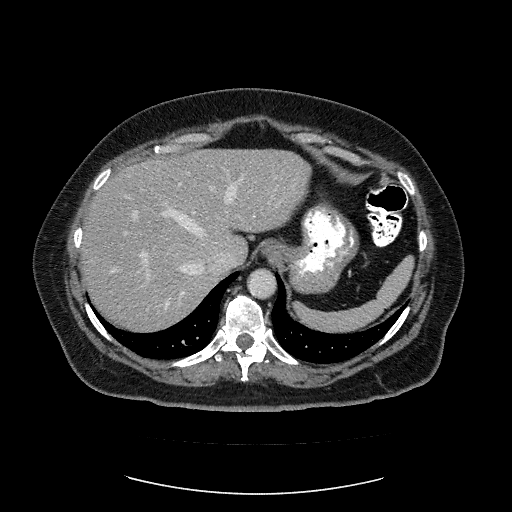
CT scan slice. Abdomen. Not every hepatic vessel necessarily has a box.
<segmentation partial="true">
  <hepatic_vessel shown="15" total="17">x1=126, y1=195, x2=130, y2=198; x1=192, y1=211, x2=194, y2=213; x1=179, y1=183, x2=181, y2=186; x1=108, y1=268, x2=117, y2=272; x1=133, y1=211, x2=137, y2=219; x1=124, y1=232, x2=128, y2=234; x1=181, y1=264, x2=203, y2=274; x1=165, y1=300, x2=168, y2=308; x1=141, y1=252, x2=149, y2=281; x1=278, y1=199, x2=283, y2=204; x1=180, y1=291, x2=184, y2=298; x1=210, y1=186, x2=214, y2=189; x1=163, y1=210, x2=204, y2=234; x1=225, y1=185, x2=235, y2=202; x1=239, y1=175, x2=243, y2=180</hepatic_vessel>
</segmentation>